Abdomen. 512x512. CT. 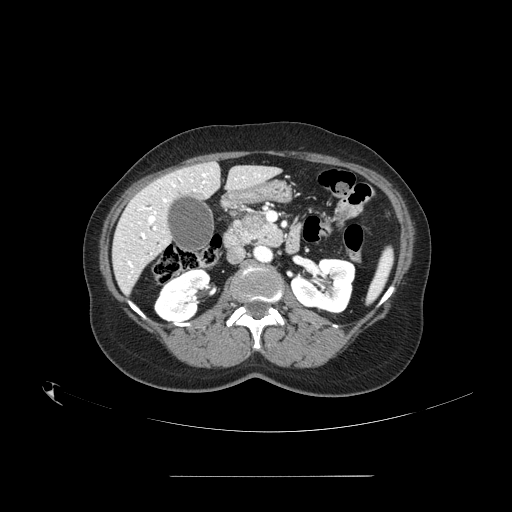

Pancreas at {"x1": 233, "y1": 215, "x2": 282, "y2": 246}.
Pancreatic tumor at {"x1": 243, "y1": 213, "x2": 265, "y2": 232}.